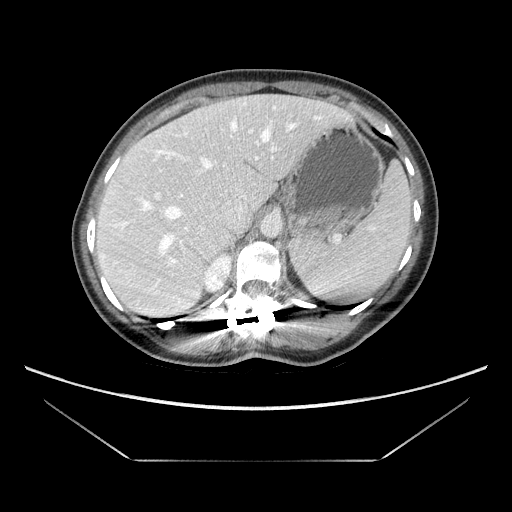

CT slice
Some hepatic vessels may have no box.
6 hepatic vessel regions are located at bbox(225, 201, 244, 222); bbox(145, 203, 148, 206); bbox(263, 131, 268, 139); bbox(203, 159, 211, 167); bbox(164, 205, 184, 220); bbox(162, 234, 177, 247).